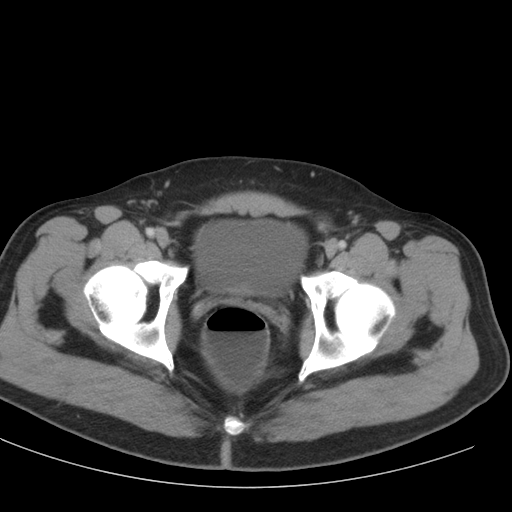

Lower abdomen; CT

urinary bladder: 191:214:307:298